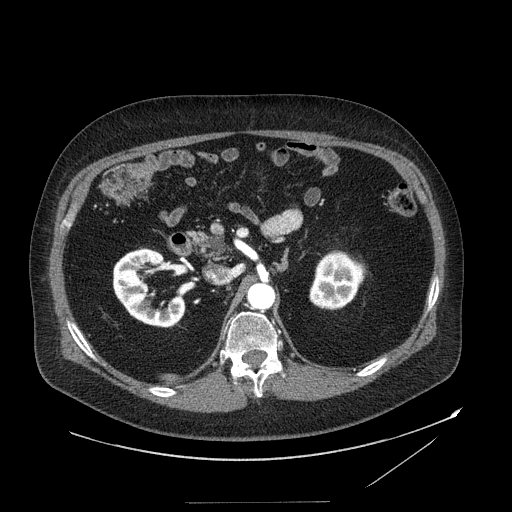

CT. The pancreatic tumor appears at <box>208,238,226,250</box>. The pancreas lies within <box>189,231,233,263</box>.